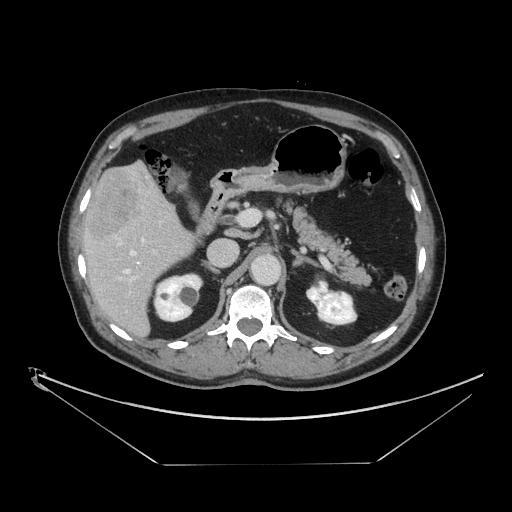
Abdomen; Image size 512x512; CT

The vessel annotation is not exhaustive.
Hepatic vessel — rect(138, 262, 140, 264); rect(153, 250, 155, 252); rect(129, 276, 136, 283); rect(124, 269, 129, 272); rect(117, 238, 122, 244); rect(131, 251, 135, 255); rect(142, 239, 144, 243).
Liver tumor — rect(86, 168, 143, 243).